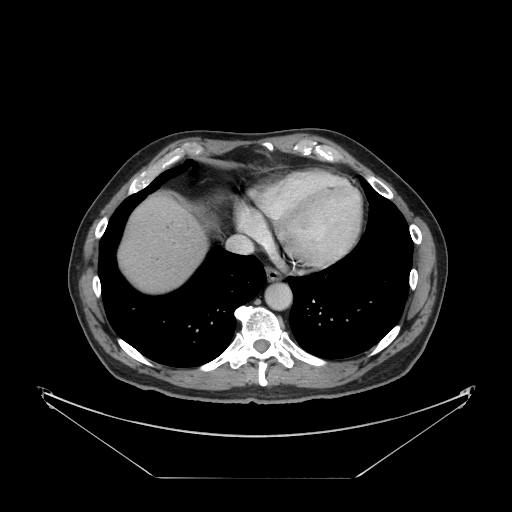 Abdomen | Image size 512x512 | CT image
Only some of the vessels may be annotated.
Hepatic vessel: [229, 226, 257, 252].